Medial temporal lobe. Slice index 15. 36x49. MR image. 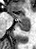 anterior hippocampus: box(12, 13, 28, 21) | posterior hippocampus: box(16, 21, 29, 32)